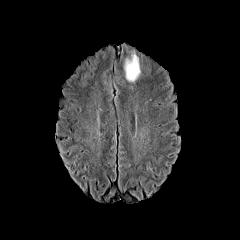
FLAIR MR.
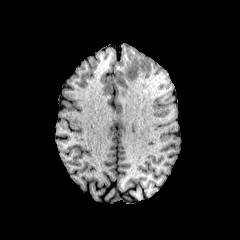
T1-weighted MRI.
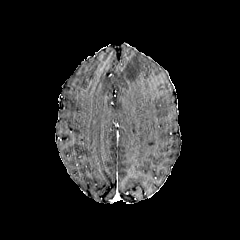
Post-contrast T1-weighted MRI.
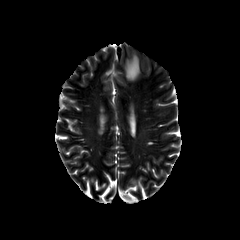
T2-weighted MRI.
Brain
The edema is at [124,51,141,81].